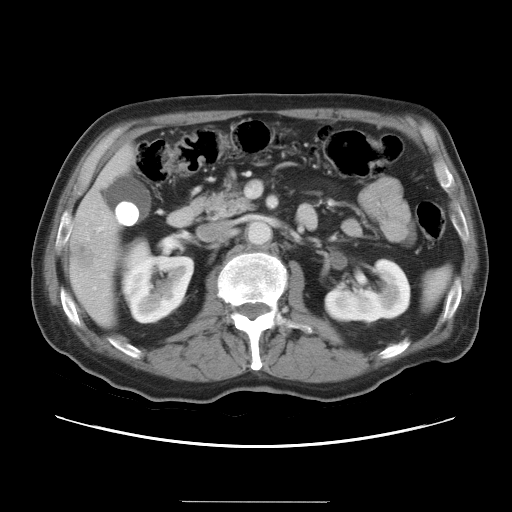

CT scan slice. Liver. 512x512 px.

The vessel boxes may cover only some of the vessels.
{
  "liver_tumor": [
    "76:245:95:267"
  ],
  "hepatic_vessel": [
    "96:227:103:230"
  ]
}